CT image | Image size 512x512 | Slice index 5 | Liver 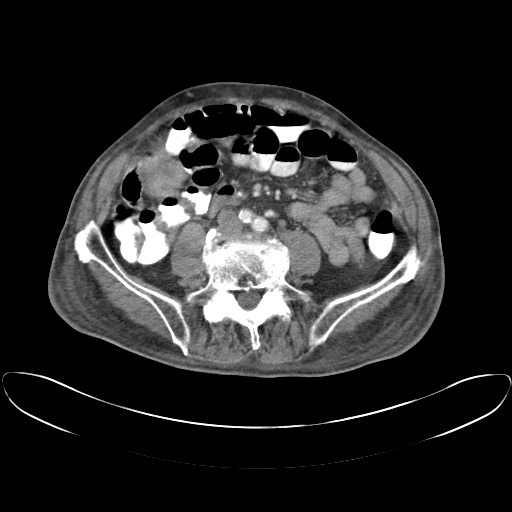

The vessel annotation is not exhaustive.
liver tumor: box(150, 162, 175, 184)